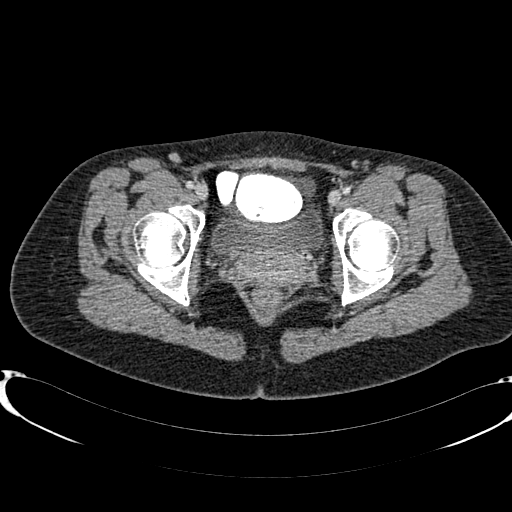 Image size 512x512. Pelvis. CT.

<segmentation>
  <urinary_bladder>[215,203,319,253]</urinary_bladder>
</segmentation>